Field of view 240x240 mm | Brain
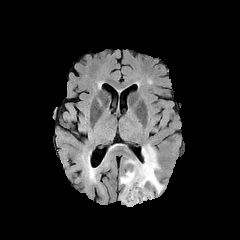
FLAIR MRI.
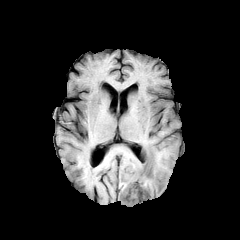
T1-weighted MRI.
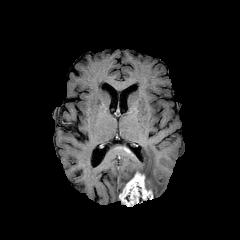
Post-contrast T1-weighted MRI of the same slice.
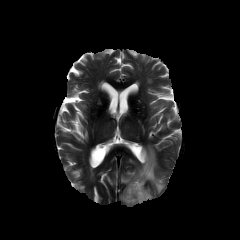
T2-weighted MR of the same slice.
<segmentation>
  <enhancing_tumor>rect(119, 172, 152, 206)</enhancing_tumor>
  <edema>rect(120, 144, 164, 194)</edema>
</segmentation>